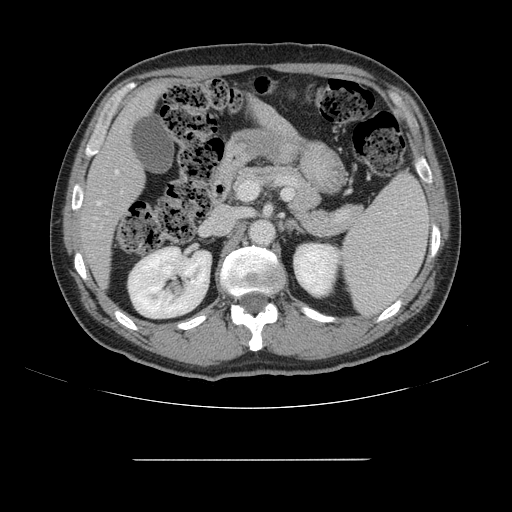 Liver. 512x512. CT slice.

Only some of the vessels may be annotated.
Annotated regions:
* hepatic vessel: x1=120 y1=190 x2=122 y2=193, x1=116 y1=170 x2=117 y2=172, x1=97 y1=201 x2=100 y2=204